CT slice; Field of view 320 mm wide, 5.00 mm slice spacing
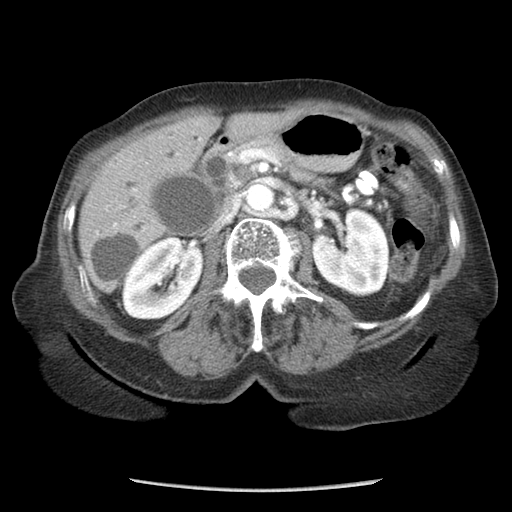

Findings:
* pancreatic tumor: l=234, t=167, r=248, b=180
* pancreas: l=207, t=140, r=331, b=190